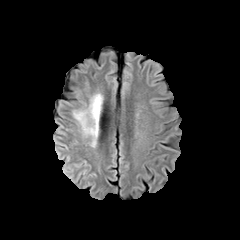
FLAIR MR.
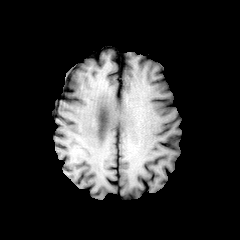
T1-weighted MR image.
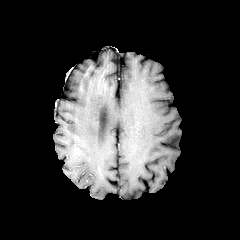
Post-contrast T1-weighted MRI.
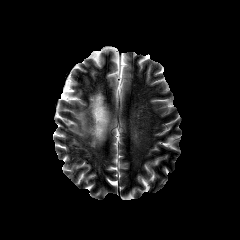
T2-weighted magnetic resonance of the same slice.
Brain; Image size 240x240
The edema lies within <box>72,91,103,147</box>.